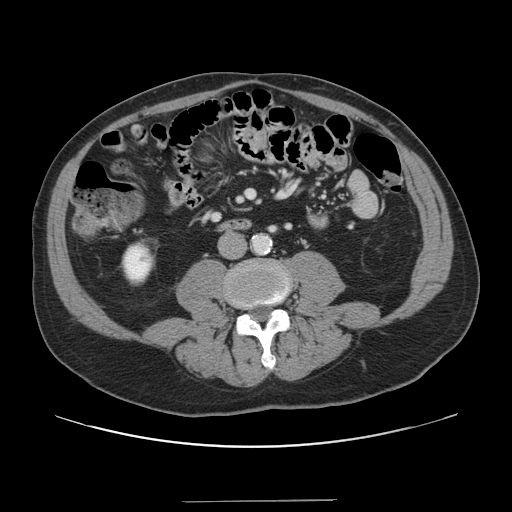
Liver; CT slice
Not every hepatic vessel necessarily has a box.
The hepatic vessel appears at (left=248, top=192, right=252, bottom=197).